Brain | Slice 87/155
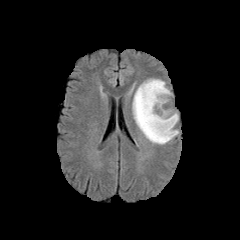
FLAIR MRI.
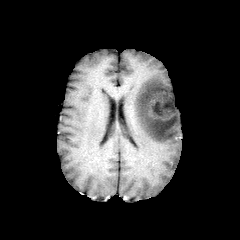
T1-weighted magnetic resonance.
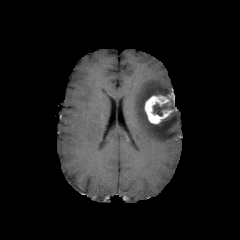
Post-contrast T1-weighted MR image.
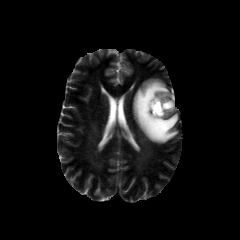
T2-weighted MRI of the same slice.
Segmented structures:
* edema: x1=132 y1=78 x2=178 y2=144
* enhancing tumor: x1=144 y1=89 x2=176 y2=124
* non-enhancing tumor core: x1=153 y1=103 x2=172 y2=115